Slice 42/155, Image width 240 mm
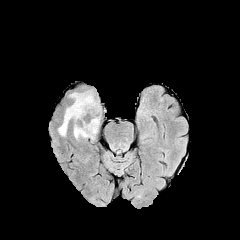
FLAIR MRI.
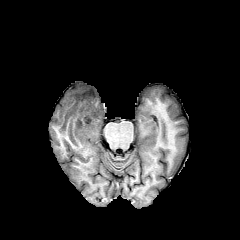
T1-weighted MR image.
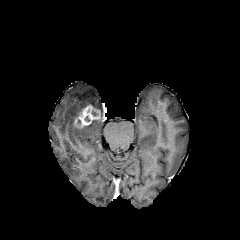
Same slice, post-contrast T1-weighted MR image.
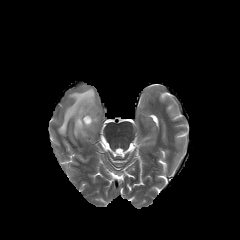
T2-weighted MR image of the same slice.
<segmentation>
  <enhancing_tumor>box=[74, 105, 100, 127]</enhancing_tumor>
  <edema>box=[74, 120, 99, 139]; box=[58, 89, 96, 136]</edema>
</segmentation>